CT slice.

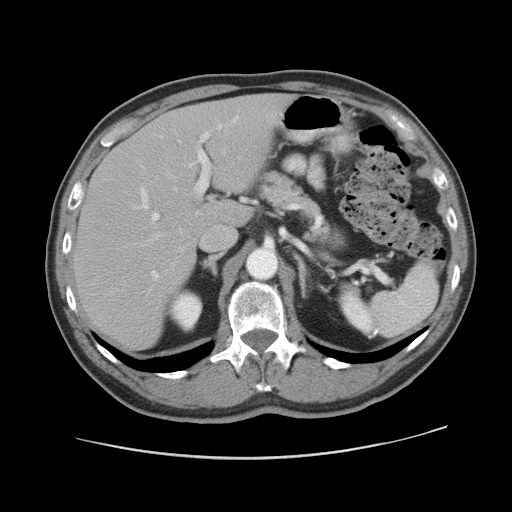

{"pancreas": ["l=257, t=171, r=332, b=247"]}